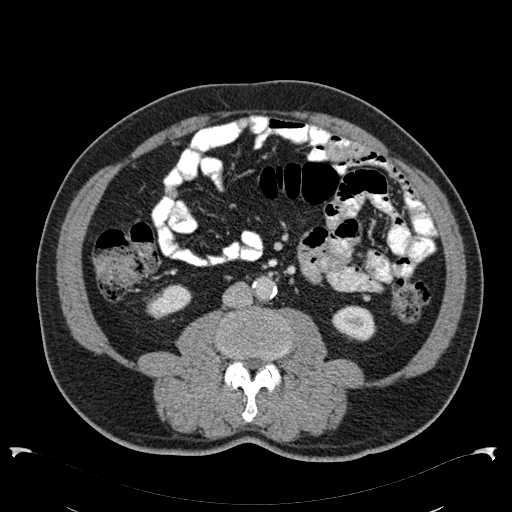
Abdomen. CT.
2 kidney regions appear at region(332, 306, 374, 341); region(147, 285, 190, 318).